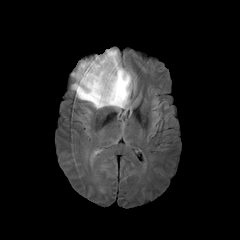
FLAIR MR.
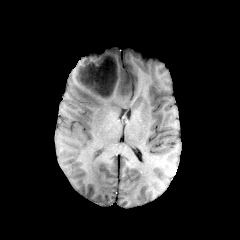
T1-weighted MR image.
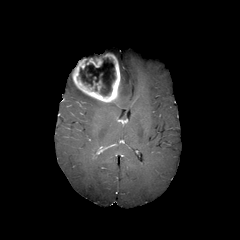
Post-contrast T1-weighted MR of the same slice.
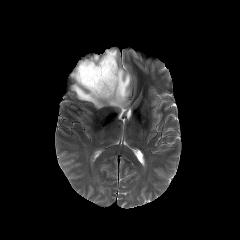
T2-weighted MR of the same slice.
Brain
The non-enhancing tumor core is located at [79,57,115,95]. The edema is located at [71,48,135,115]. 2 enhancing tumor regions appear at [72,54,120,103], [87,58,102,67].